FLAIR MR image.
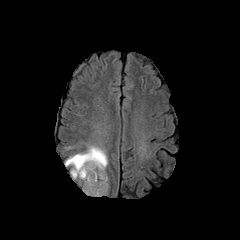
T1-weighted magnetic resonance.
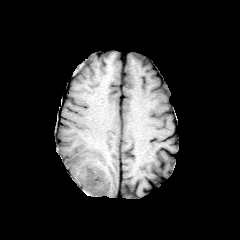
Post-contrast T1-weighted MR.
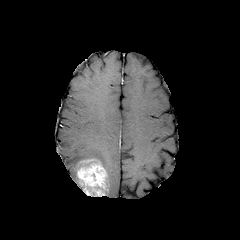
T2-weighted MR image.
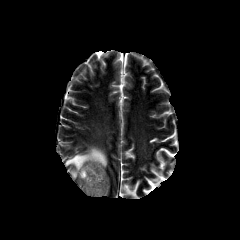
Brain | 240x240 px
Edema — bbox=[64, 145, 107, 178].
Enhancing tumor — bbox=[74, 158, 107, 196].